Head.
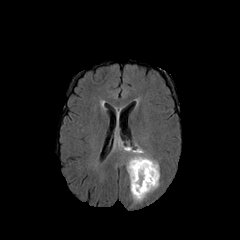
FLAIR MR image.
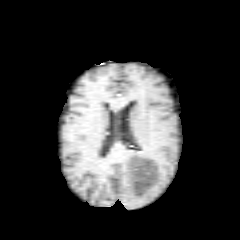
T1-weighted MRI.
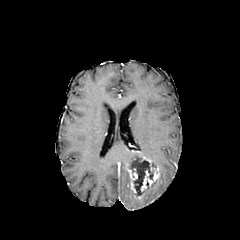
Same slice, post-contrast T1-weighted MR.
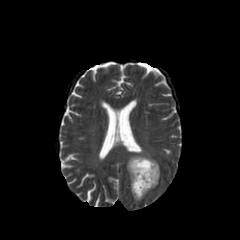
T2-weighted MR.
Annotated regions:
* enhancing tumor: (left=128, top=168, right=137, bottom=193), (left=140, top=157, right=158, bottom=191)
* edema: (left=115, top=132, right=160, bottom=202)
* non-enhancing tumor core: (left=128, top=159, right=152, bottom=195)